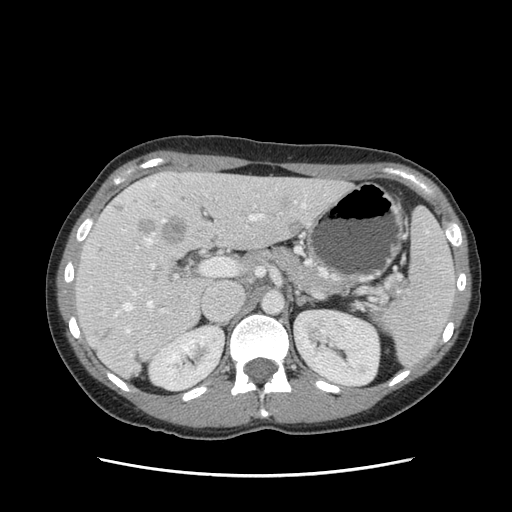 CT scan slice
Pancreatic tumor = 389 279 408 298.
Pancreas = 272 248 339 293.